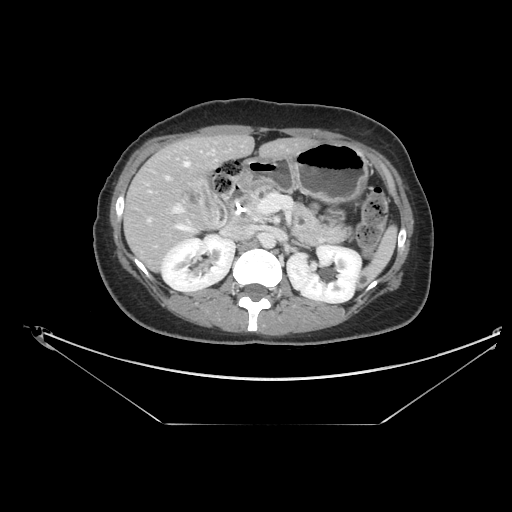

512x512 px | CT slice

Pancreas: 248 187 272 208, 294 203 349 244.